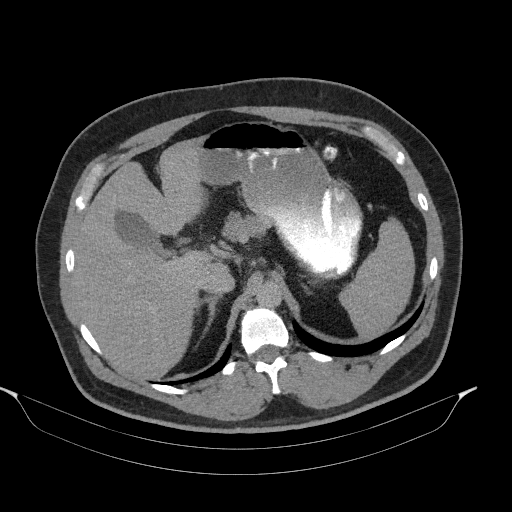

CT scan slice; 512x512
pancreas:
  - (224,212,270,240)